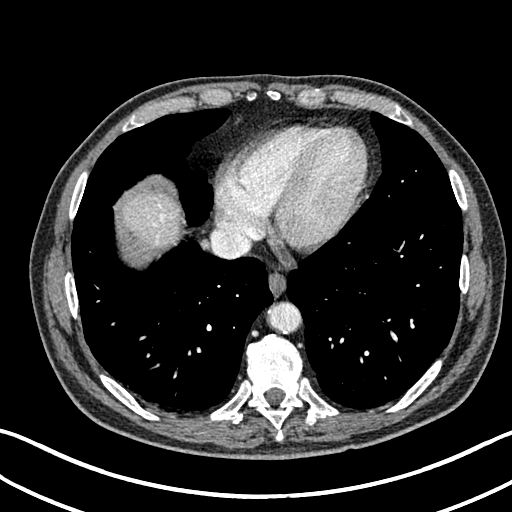
512x512 px | Computed tomography

liver:
  - 122 192 178 248